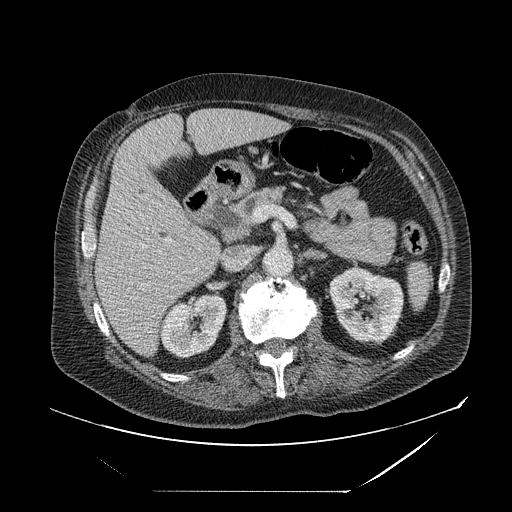

CT slice.

The pancreas lies within [x1=233, y1=186, x2=287, y2=232].